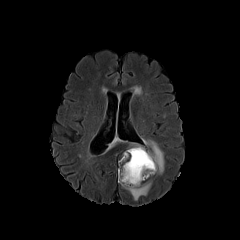
FLAIR magnetic resonance.
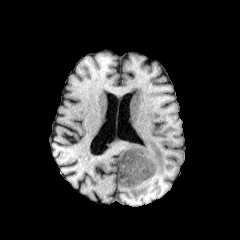
T1-weighted MRI.
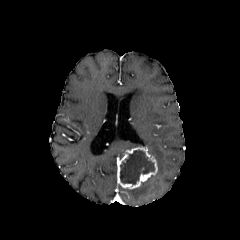
Same slice, post-contrast T1-weighted MRI.
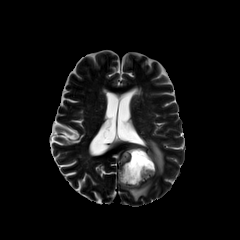
T2-weighted magnetic resonance of the same slice.
240x240. Brain.
Non-enhancing tumor core — (119,149,155,184).
Edema — (143,139,164,174), (128,182,152,200).
Enhancing tumor — (117,145,157,189).